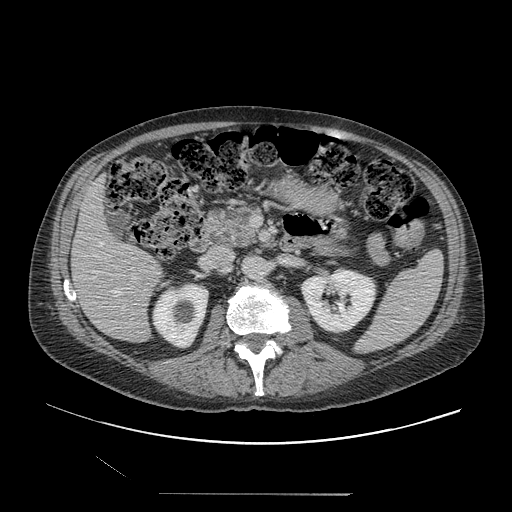 CT. Image size 512x512.
The pancreas is at region(209, 206, 261, 249).